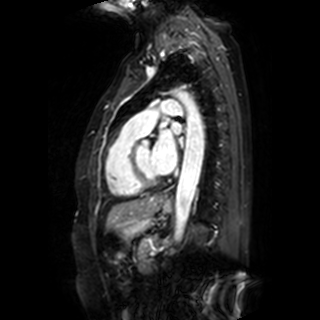 Magnetic resonance; 320x320 px

Segmented structures:
* left atrium: [152,130,177,173], [172,122,181,134]